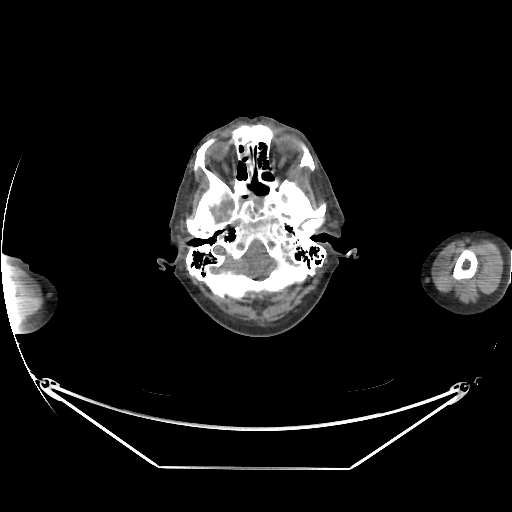
Brain. CT image.
- brain: {"x1": 282, "y1": 255, "x2": 298, "y2": 266}, {"x1": 245, "y1": 152, "x2": 254, "y2": 167}, {"x1": 270, "y1": 216, "x2": 278, "y2": 223}, {"x1": 209, "y1": 237, "x2": 277, "y2": 281}, {"x1": 250, "y1": 220, "x2": 266, "y2": 229}, {"x1": 251, "y1": 195, "x2": 262, "y2": 204}, {"x1": 209, "y1": 193, "x2": 234, "y2": 224}